Medial temporal lobe. Slice 23/34. MR.
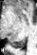

The posterior hippocampus is at {"x1": 11, "y1": 39, "x2": 25, "y2": 48}.